Slice 50/90, 512x512, CT

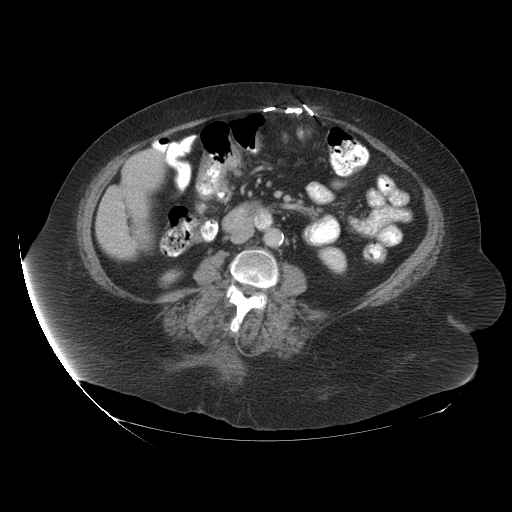
Colon tumor — 197, 156, 210, 182; 215, 145, 241, 190.